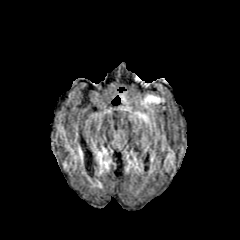
FLAIR MR.
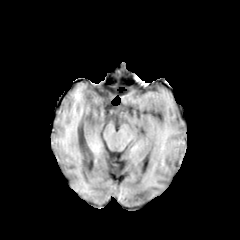
Same slice, T1-weighted MR.
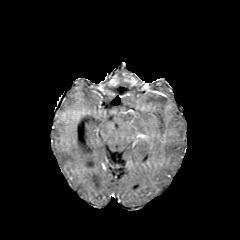
Post-contrast T1-weighted MR.
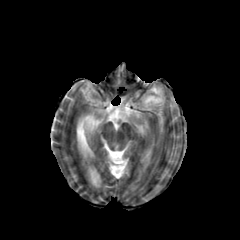
T2-weighted MR of the same slice.
Head
Edema = region(144, 95, 160, 103).